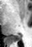
MRI, Image size 32x47
The posterior hippocampus lies within 10, 37, 20, 40.